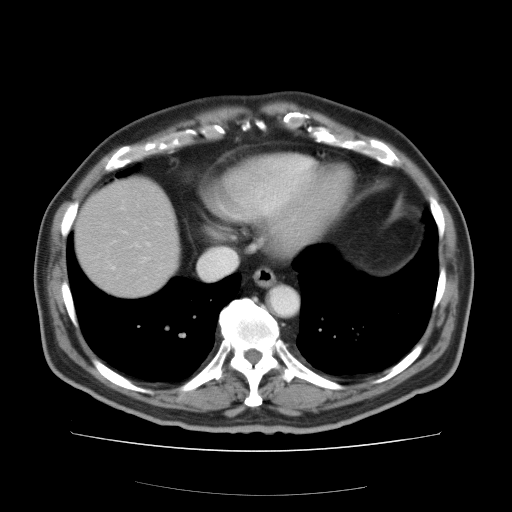

Abdomen, CT

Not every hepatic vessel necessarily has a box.
Findings:
* hepatic vessel: bbox=[111, 266, 113, 268]